CT scan slice; 512x512; Slice 35/81 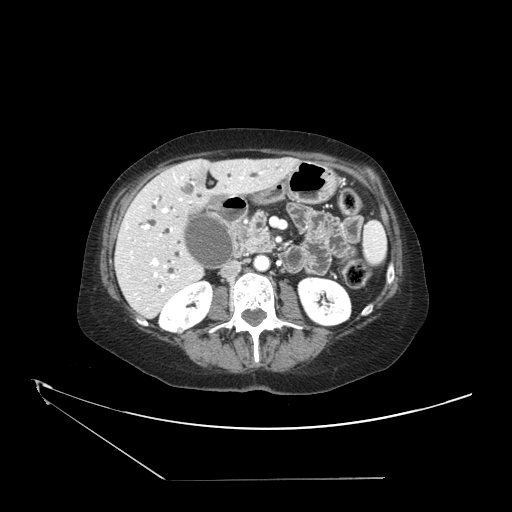
The pancreas is at 243 212 273 253.